FLAIR magnetic resonance.
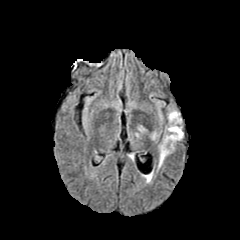
T1-weighted MR image.
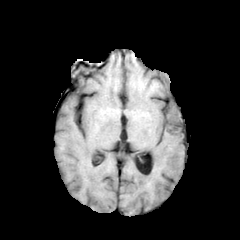
Post-contrast T1-weighted MRI.
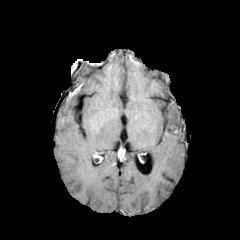
T2-weighted magnetic resonance.
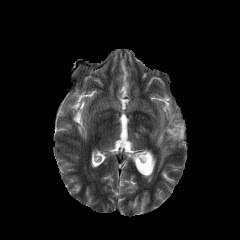
Brain | 240x240 px
The edema is located at <box>159,110,183,166</box>.